Slice index 56, CT scan slice, Image size 512x512 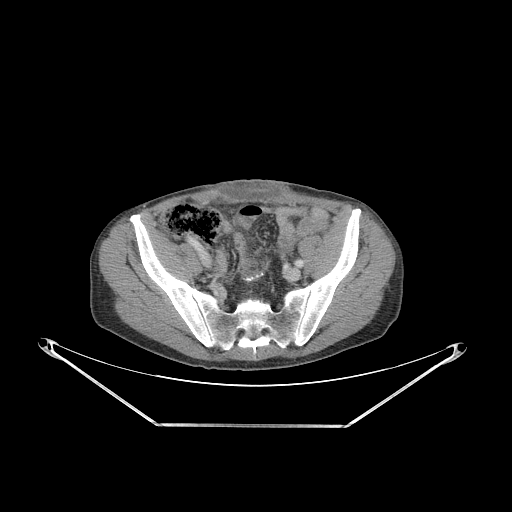

bone:
  - 276:209:360:347
  - 236:300:270:353
  - 130:215:233:349